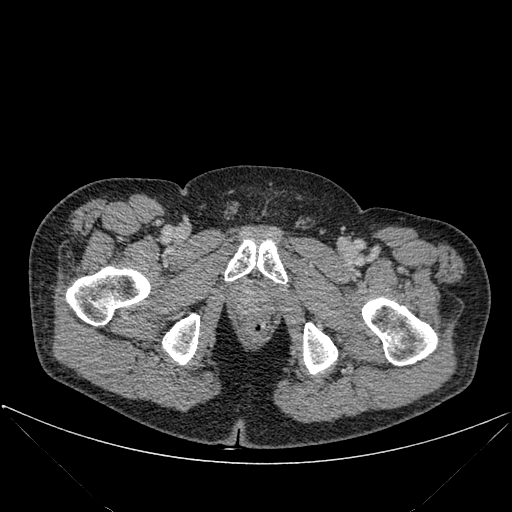
CT. 512x512.
* bone: l=303, t=323, r=337, b=374; l=225, t=240, r=287, b=283; l=162, t=314, r=199, b=364; l=362, t=298, r=437, b=365; l=66, t=266, r=150, b=325